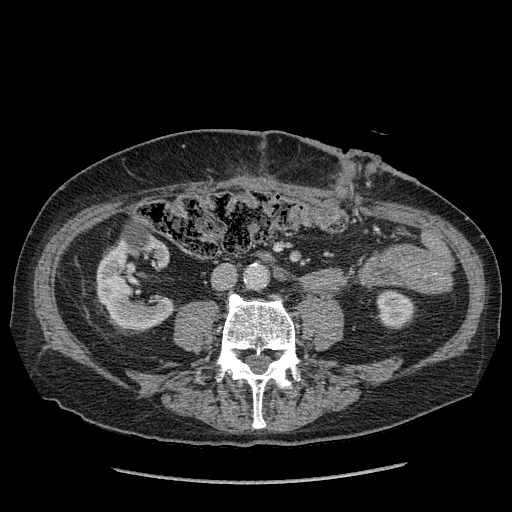
Abdomen, CT scan slice
Kidney at box=[377, 291, 413, 327]; box=[145, 239, 168, 267]; box=[97, 241, 172, 329].